Head; Field of view 240 mm wide, 1.00 mm slice spacing; Slice 76/155; 240x240
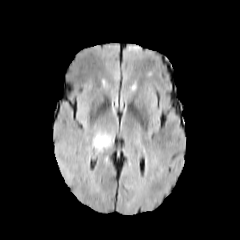
FLAIR MRI.
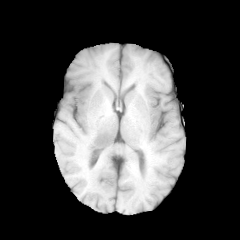
Same slice, T1-weighted magnetic resonance.
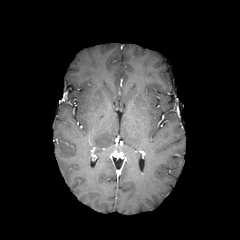
Post-contrast T1-weighted MRI.
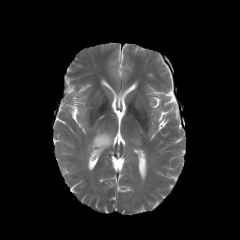
T2-weighted MR of the same slice.
Edema — box(92, 132, 111, 148).